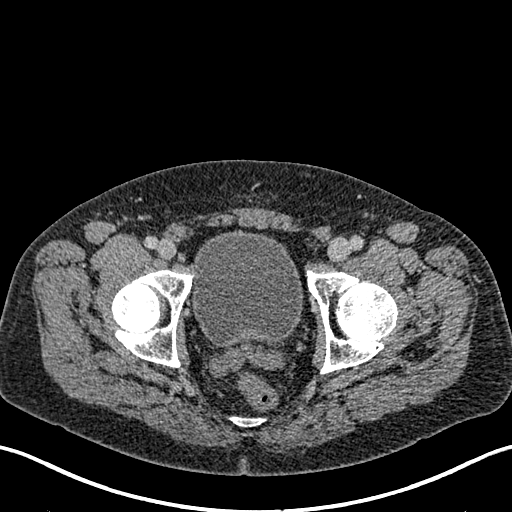 CT slice | Image size 512x512
urinary bladder: region(192, 230, 302, 340)